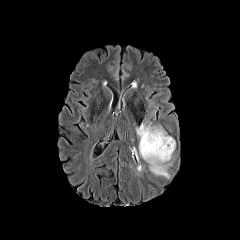
FLAIR MR image.
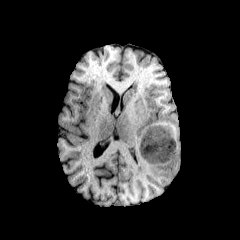
T1-weighted MR image.
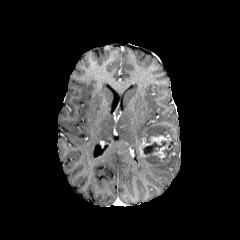
Post-contrast T1-weighted MR of the same slice.
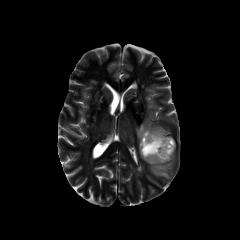
T2-weighted MR.
240x240; Brain
The non-enhancing tumor core lies within l=143, t=142, r=164, b=153. 2 edema regions appear at l=136, t=118, r=165, b=145; l=144, t=155, r=171, b=177. The enhancing tumor is located at l=139, t=134, r=172, b=157.